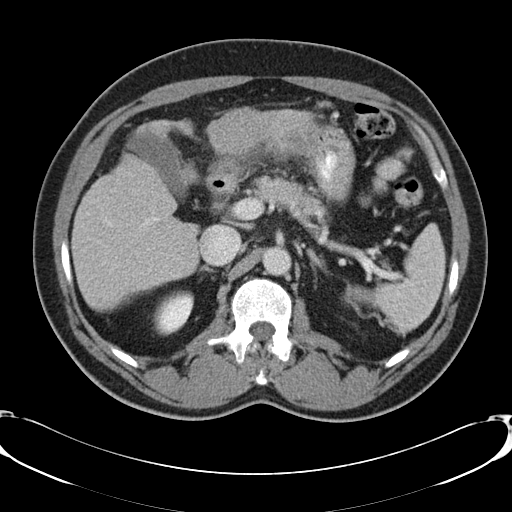

512x512 px. Computed tomography.

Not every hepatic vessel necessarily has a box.
Liver tumor: bounding box rect(287, 129, 313, 151).
Hepatic vessel: bounding box rect(141, 217, 158, 226); rect(136, 253, 138, 254).